Abdomen; Slice 477 of 624; Computed tomography

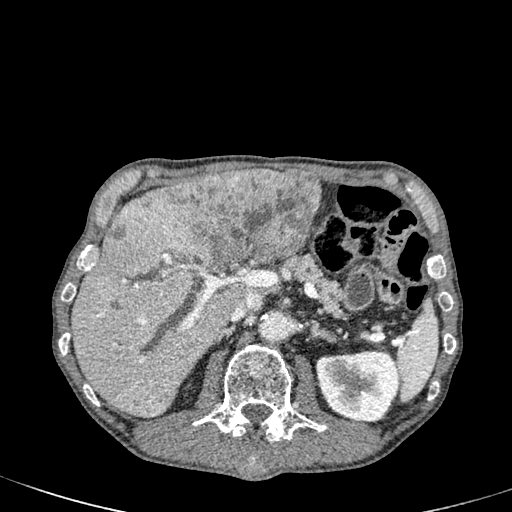

4 focal liver lesion regions are located at {"x1": 135, "y1": 396, "x2": 147, "y2": 406}, {"x1": 109, "y1": 226, "x2": 123, "y2": 238}, {"x1": 142, "y1": 197, "x2": 151, "y2": 206}, {"x1": 166, "y1": 169, "x2": 320, "y2": 270}. 2 liver regions appear at {"x1": 284, "y1": 168, "x2": 319, "y2": 182}, {"x1": 71, "y1": 183, "x2": 248, "y2": 416}. The kidney is bounded by {"x1": 315, "y1": 352, "x2": 402, "y2": 420}.